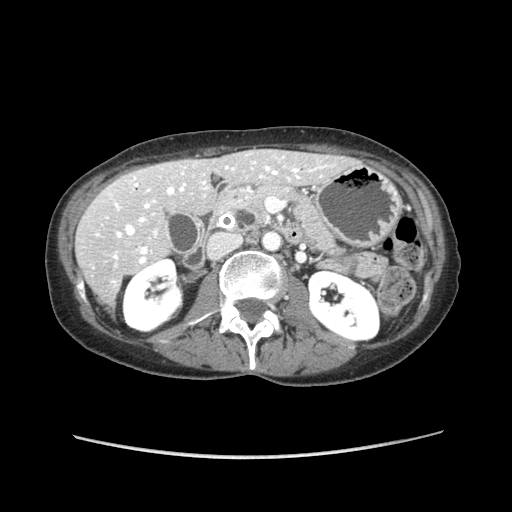

CT image
pancreas:
  - [216,188,341,258]